FLAIR MRI.
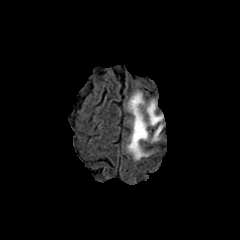
T1-weighted magnetic resonance.
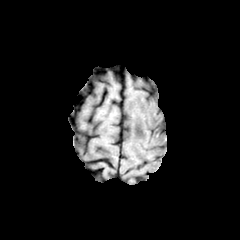
Post-contrast T1-weighted MR.
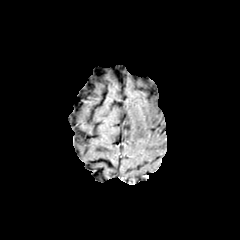
T2-weighted MR.
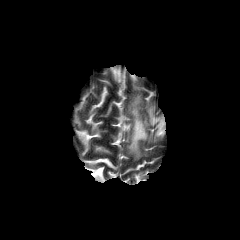
Brain
The edema is located at 126,90,165,159.